FLAIR MR.
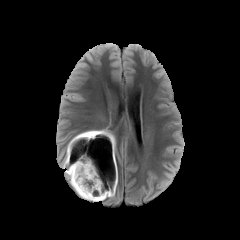
T1-weighted magnetic resonance.
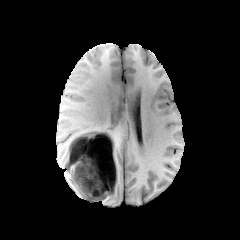
Post-contrast T1-weighted MR image.
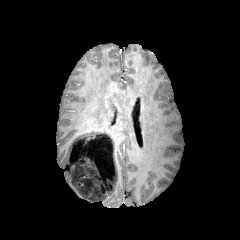
T2-weighted magnetic resonance.
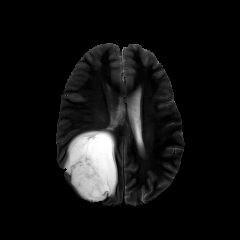
Head.
Findings:
• non-enhancing tumor core: 66 130 115 199
• edema: 66 170 89 199, 90 182 115 201, 102 138 113 167, 63 134 77 167